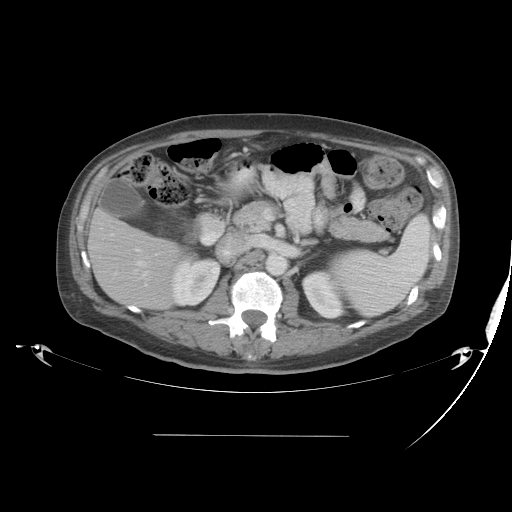 CT slice

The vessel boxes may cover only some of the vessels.
Annotated regions:
• hepatic vessel: [107, 233, 115, 236], [103, 236, 104, 238], [144, 283, 146, 285], [133, 269, 138, 273], [155, 254, 157, 255], [135, 260, 149, 279]